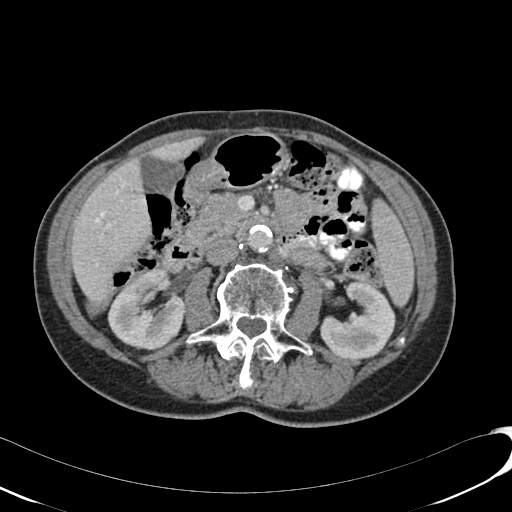

CT image; Abdomen
<segmentation>
  <liver>72,158,149,300; 153,136,203,161</liver>
  <kidney>321,282,394,359; 108,269,185,349; 143,291,154,301</kidney>
</segmentation>